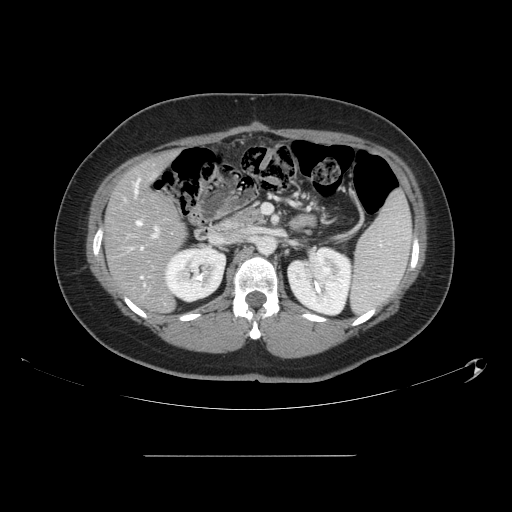

Abdomen; CT; Image size 512x512

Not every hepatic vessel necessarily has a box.
5 hepatic vessel regions are located at bbox(141, 247, 142, 249); bbox(137, 221, 141, 225); bbox(141, 277, 142, 278); bbox(134, 178, 139, 192); bbox(152, 227, 157, 237).